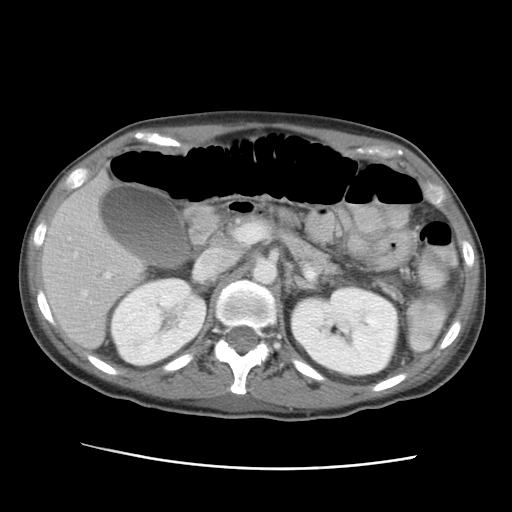

CT | 512x512 px
The liver is located at {"x1": 42, "y1": 171, "x2": 144, "y2": 347}. 2 kidney regions are bounded by {"x1": 112, "y1": 279, "x2": 205, "y2": 364}, {"x1": 291, "y1": 287, "x2": 397, "y2": 375}.